512x512. CT.
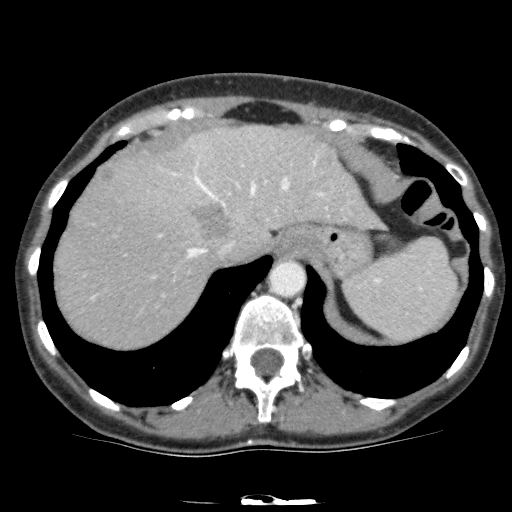 hepatic_lesion:
  - left=99, top=167, right=114, bottom=181
  - left=241, top=150, right=249, bottom=158
  - left=189, top=200, right=234, bottom=243
liver:
  - left=54, top=124, right=385, bottom=350